Slice 33 of 92; CT slice
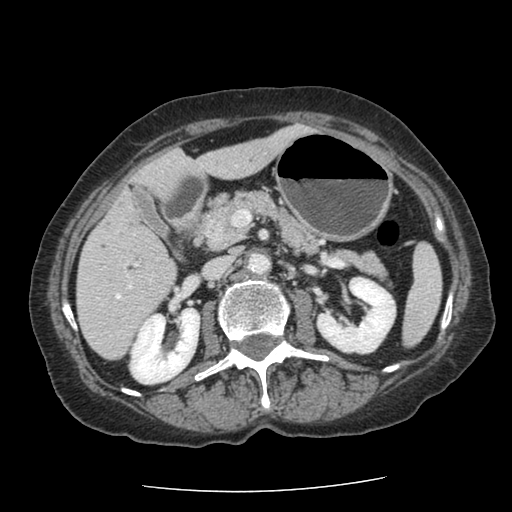 Findings:
- pancreatic tumor: (203, 217, 227, 244)
- pancreas: (334, 251, 386, 279), (203, 191, 320, 254)